512x512 px. CT scan slice. Slice 105/144. Liver. 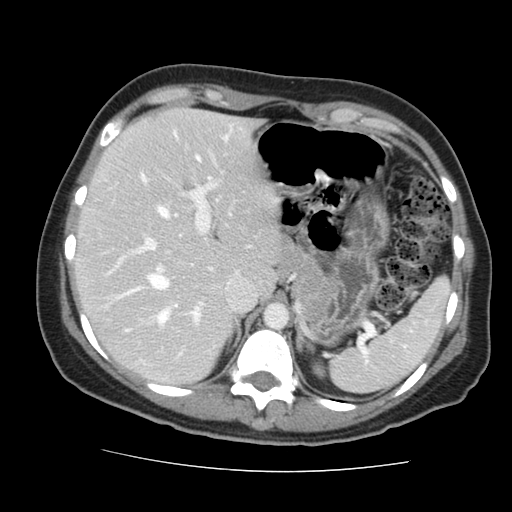 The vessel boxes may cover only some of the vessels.
{
  "hepatic_vessel": [
    "bbox(174, 132, 175, 136)",
    "bbox(190, 310, 198, 321)",
    "bbox(224, 135, 227, 140)",
    "bbox(190, 178, 212, 232)",
    "bbox(136, 238, 155, 252)",
    "bbox(118, 258, 122, 263)",
    "bbox(125, 330, 128, 331)",
    "bbox(199, 303, 202, 305)",
    "bbox(174, 305, 175, 306)",
    "bbox(149, 267, 167, 288)",
    "bbox(119, 289, 136, 297)",
    "bbox(157, 310, 167, 324)",
    "bbox(196, 156, 198, 160)"
  ]
}